FLAIR MR image.
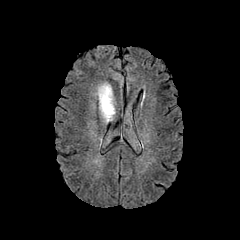
T1-weighted MR.
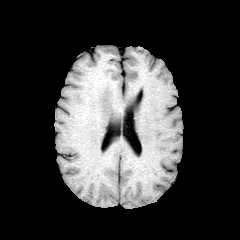
Post-contrast T1-weighted MR.
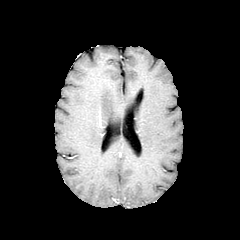
T2-weighted MRI.
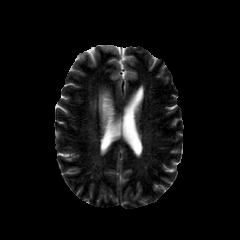
240x240 px
Annotated regions:
• edema: region(91, 84, 115, 122)